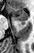 Medial temporal lobe; MR image

Anterior hippocampus: bbox(8, 6, 28, 23).
Posterior hippocampus: bbox(22, 24, 25, 25).